FLAIR magnetic resonance.
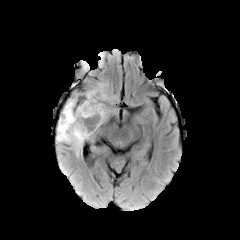
T1-weighted MR.
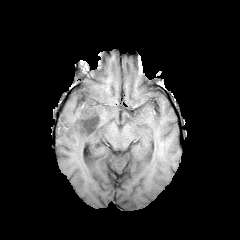
Post-contrast T1-weighted magnetic resonance.
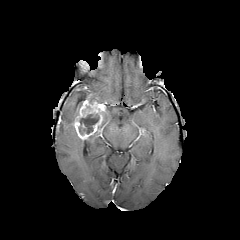
T2-weighted MRI.
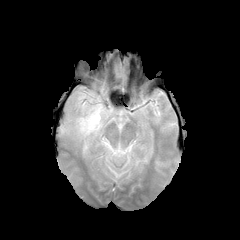
Head. 240x240.
The enhancing tumor is bounded by [73, 94, 105, 139]. 2 non-enhancing tumor core regions are bounded by [80, 114, 99, 133], [89, 116, 103, 139]. 2 edema regions are located at [91, 84, 110, 122], [57, 90, 94, 155].